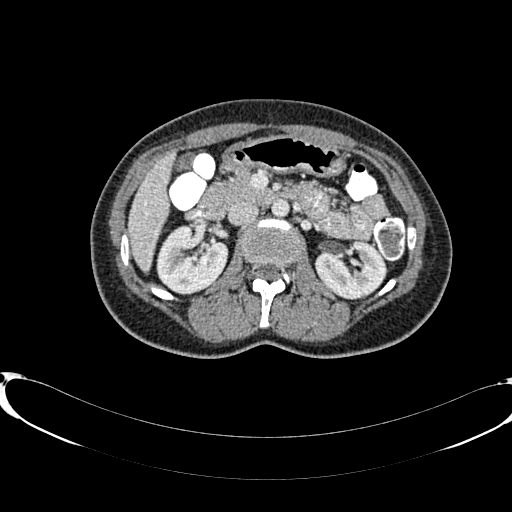
Abdomen | CT slice

Annotated regions:
* kidney: <bbox>316, 243, 384, 297</bbox>, <bbox>158, 227, 226, 292</bbox>
* liver: <bbox>128, 152, 176, 270</bbox>